Slice index 76
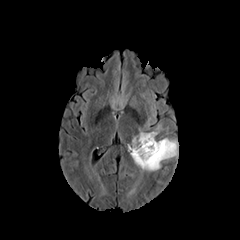
FLAIR MR.
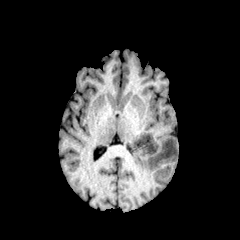
Same slice, T1-weighted magnetic resonance.
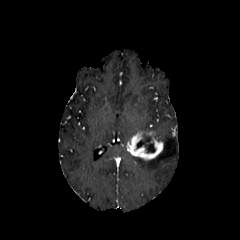
Post-contrast T1-weighted MR image of the same slice.
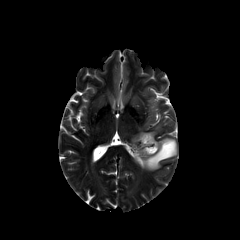
T2-weighted magnetic resonance.
Edema at (x1=132, y1=137, x2=176, y2=170).
Enhancing tumor at (x1=131, y1=131, x2=163, y2=160).
Non-enhancing tumor core at (x1=136, y1=134, x2=155, y2=152).